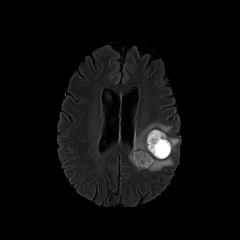
FLAIR MRI.
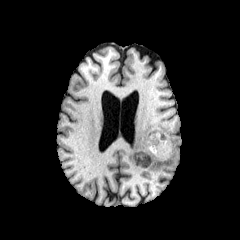
T1-weighted MR.
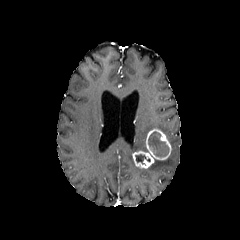
Same slice, post-contrast T1-weighted magnetic resonance.
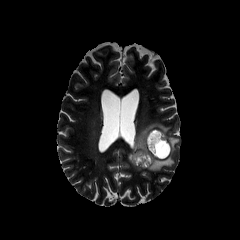
T2-weighted magnetic resonance.
Image size 240x240, Brain
Enhancing tumor: bounding box rect(131, 128, 172, 169).
Non-enhancing tumor core: bounding box rect(135, 155, 150, 162); rect(148, 131, 169, 156).
Edema: bounding box rect(128, 122, 171, 171); rect(148, 155, 172, 171); rect(166, 136, 178, 154).